CT slice. Abdomen. 512x512 px. Slice 435/841.

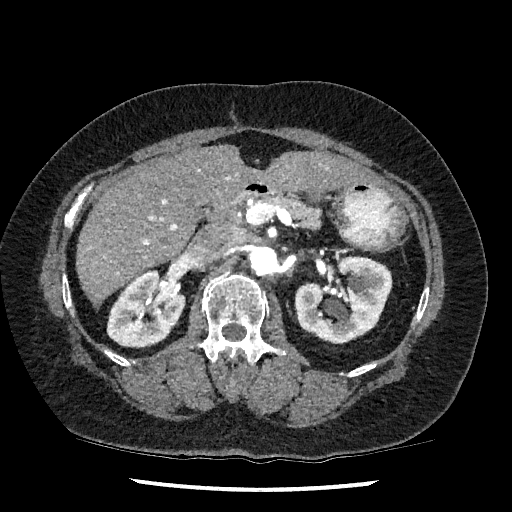
kidney:
  - [107,262,185,346]
  - [295,257,391,342]
liver:
  - [77,146,383,306]